Slice index 110 | CT

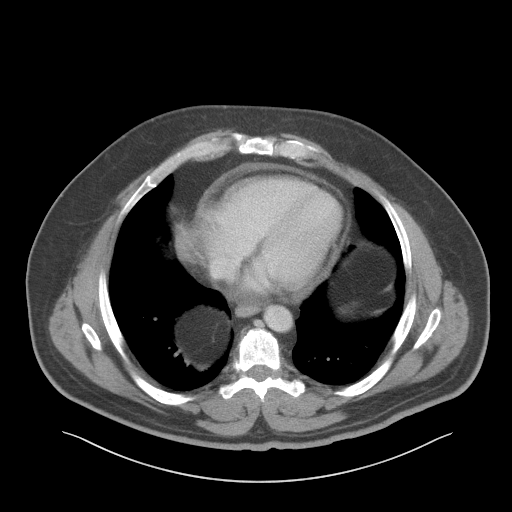 The liver is at 168, 229, 192, 251.